Slice index 81 | CT image
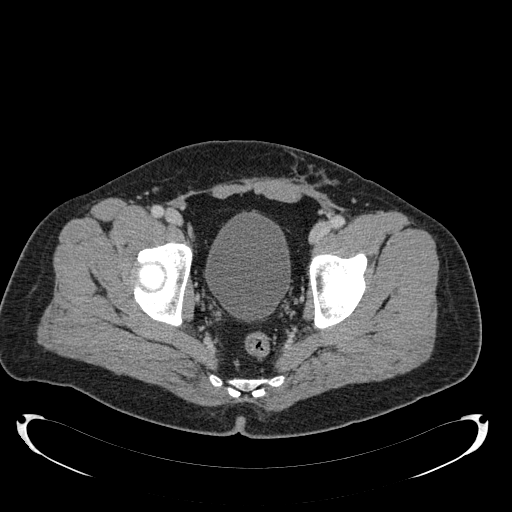
The urinary bladder is located at bbox(205, 213, 290, 320).